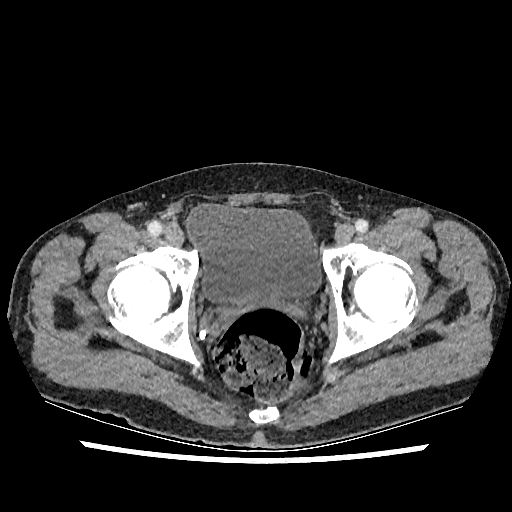
CT scan slice

Urinary bladder: bounding box left=188, top=202, right=321, bottom=327.